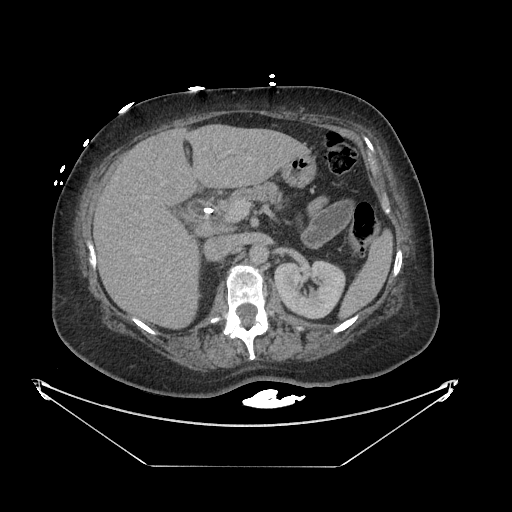

CT scan slice
pancreas:
  - bbox(232, 184, 279, 200)